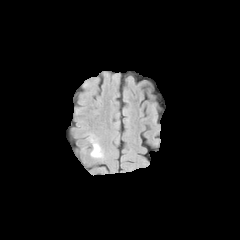
FLAIR MR image.
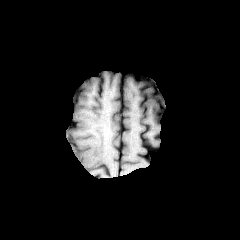
T1-weighted magnetic resonance.
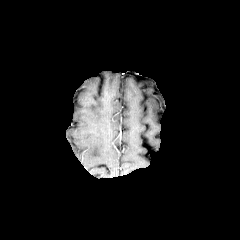
Same slice, post-contrast T1-weighted MR image.
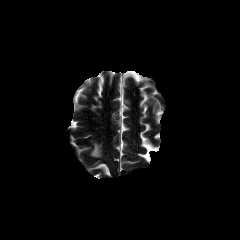
T2-weighted MR of the same slice.
Head; Image size 240x240
Edema — box=[91, 144, 100, 156].